CT slice | Slice index 147 | Image size 512x512

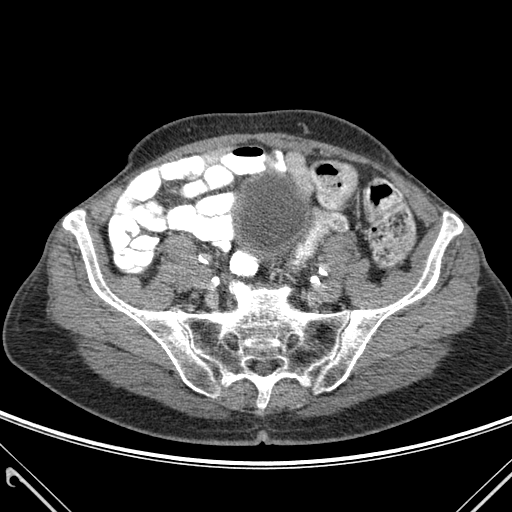 Bone: bounding box [x1=63, y1=210, x2=463, y2=407].